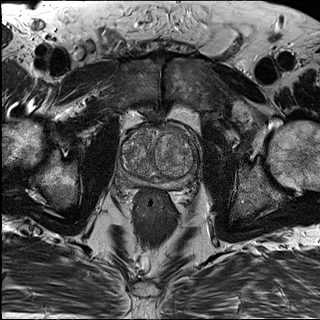
T2-weighted MR image.
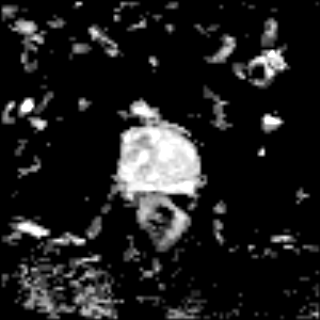
ADC MR of the same slice.
Prostate
<segmentation>
  <prostate_transition_zone>(left=119, top=128, right=196, bottom=181)</prostate_transition_zone>
  <prostate_peripheral_zone>(left=118, top=156, right=195, bottom=188)</prostate_peripheral_zone>
</segmentation>